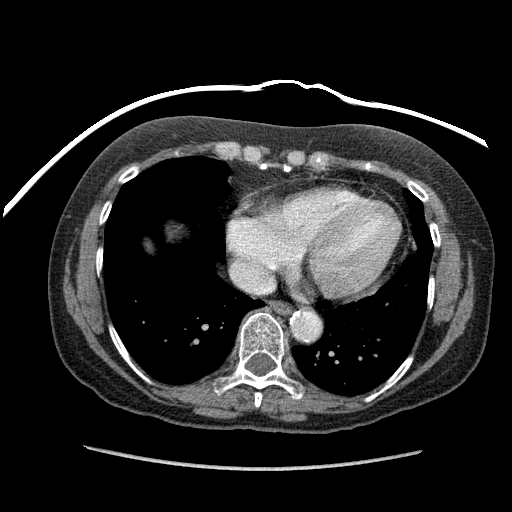 CT scan slice
The liver is at box=[144, 223, 196, 256].